Brain | 240x240
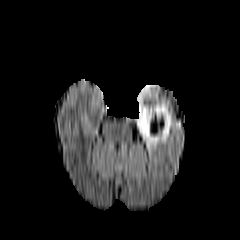
FLAIR MR.
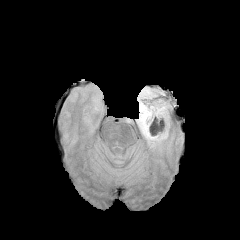
T1-weighted MR image of the same slice.
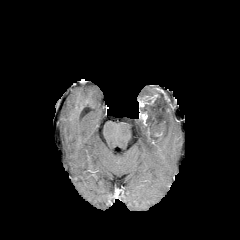
Post-contrast T1-weighted magnetic resonance.
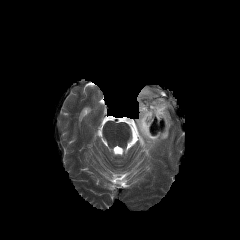
T2-weighted MRI.
Edema: bounding box l=136, t=86, r=172, b=151.
Enhancing tumor: bounding box l=139, t=112, r=147, b=124.